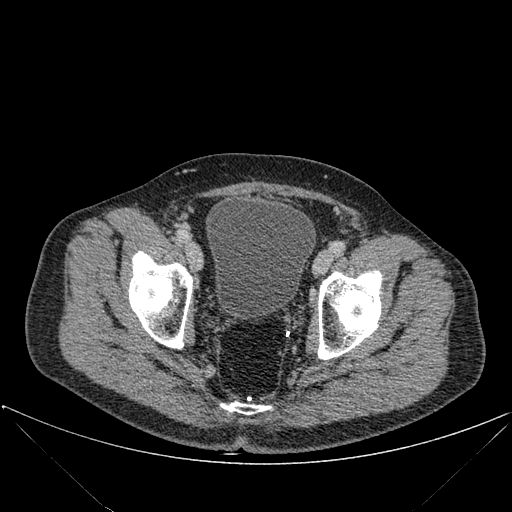 Computed tomography.

The urinary bladder appears at [206,196,315,319]. 3 bone regions appear at [129,251,192,348], [318,271,381,359], [220,402,271,414].